CT. Abdomen. 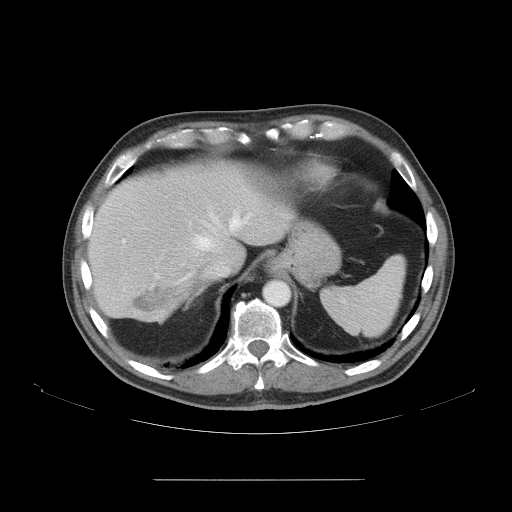 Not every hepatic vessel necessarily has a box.
Liver tumor — [132,286,182,314].
Hepatic vessel — [122,239,124,241], [180,275,189,280], [191,233,219,250], [227,205,250,233], [155,274,158,278], [211,214,219,225], [217,262,222,264], [224,269,227,271].